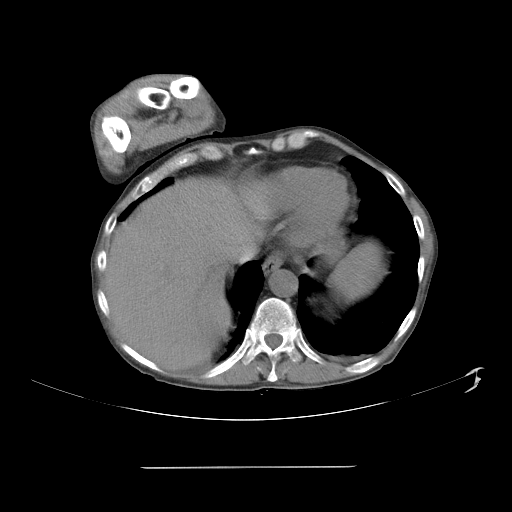
CT
The spleen is bounded by (x1=338, y1=244, x2=388, y2=299).